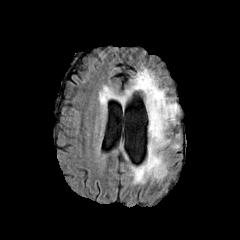
FLAIR MR image.
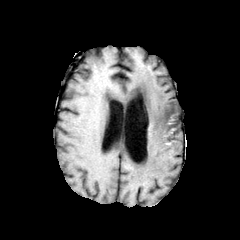
T1-weighted MR.
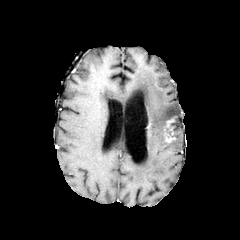
Post-contrast T1-weighted magnetic resonance.
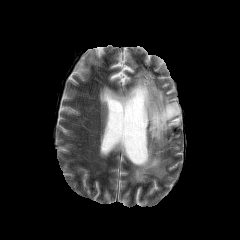
T2-weighted MR.
Segmented structures:
• edema: bbox(99, 68, 180, 183)
• non-enhancing tumor core: bbox(165, 106, 174, 116)